Slice 77 of 155
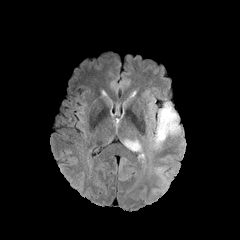
FLAIR MR.
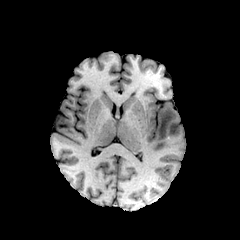
Same slice, T1-weighted MR image.
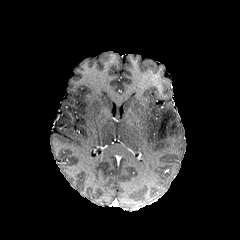
Same slice, post-contrast T1-weighted magnetic resonance.
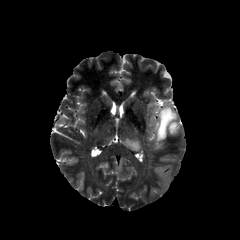
T2-weighted magnetic resonance.
2 edema regions are bounded by (155,107,180,145), (123,139,141,151).